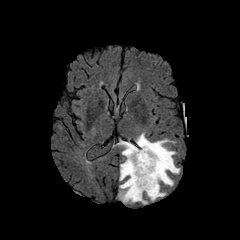
FLAIR MRI.
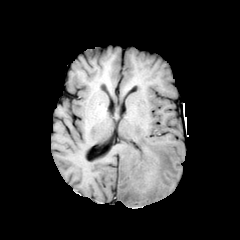
T1-weighted MRI.
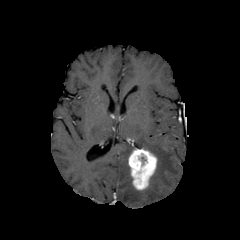
Post-contrast T1-weighted MR.
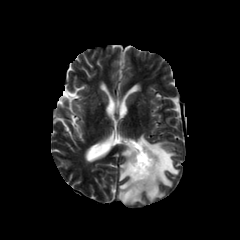
Same slice, T2-weighted MR image.
The enhancing tumor is at (left=128, top=146, right=157, bottom=191). The edema appears at (left=116, top=133, right=179, bottom=204).